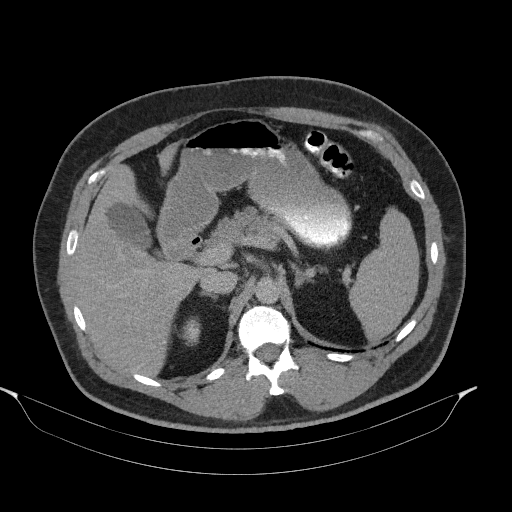

CT scan slice. Image size 512x512. Abdomen. pancreas:
  - box(211, 207, 282, 242)